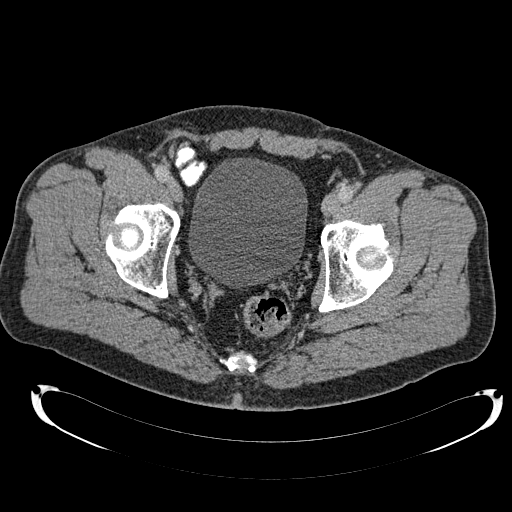

Pelvis. CT image. Urinary bladder: bounding box 188:158:307:287.